CT scan slice, Field of view 490x490 mm, Slice index 60
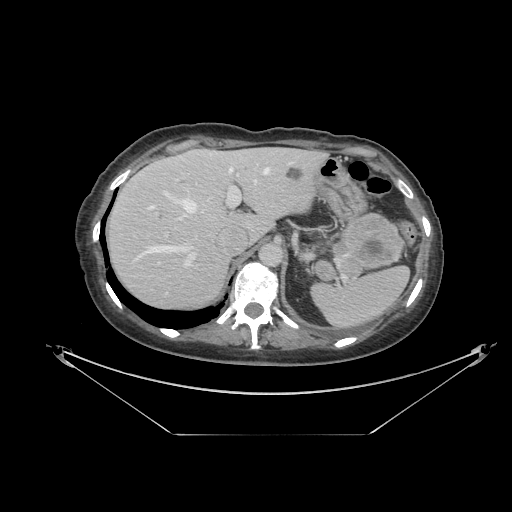

Pancreas: [331, 215, 402, 278].
Pancreatic tumor: [344, 212, 401, 269].